FLAIR MRI.
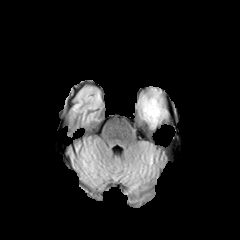
T1-weighted MR image.
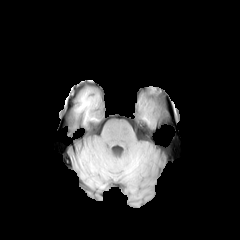
Post-contrast T1-weighted magnetic resonance.
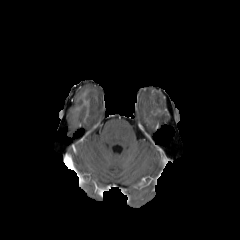
T2-weighted MRI.
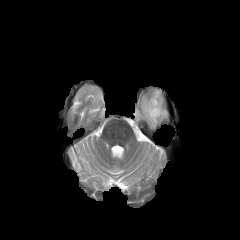
240x240 | Head
The edema is located at rect(137, 92, 168, 128). The non-enhancing tumor core appears at rect(150, 90, 166, 118).